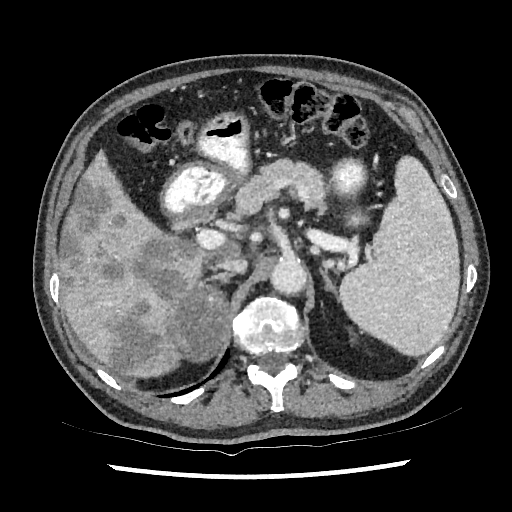

CT scan slice
{"liver": ["61, 202, 72, 253", "173, 240, 239, 291", "61, 150, 181, 375"], "focal_liver_lesion": ["107, 298, 172, 372", "96, 241, 125, 281", "108, 214, 126, 240", "132, 233, 196, 300", "61, 179, 110, 282", "62, 273, 74, 292"]}